CT slice. 512x512 px. Slice 315 of 771. 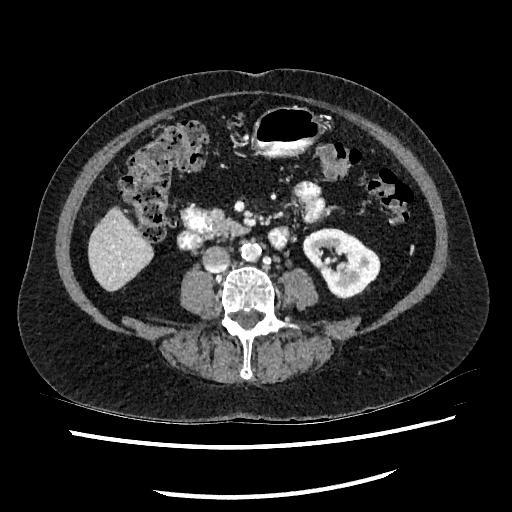

{"kidney": ["box(304, 224, 379, 296)"], "liver": ["box(89, 208, 151, 291)"]}